Slice 372 of 455; Abdomen; Image width 335 mm; CT slice
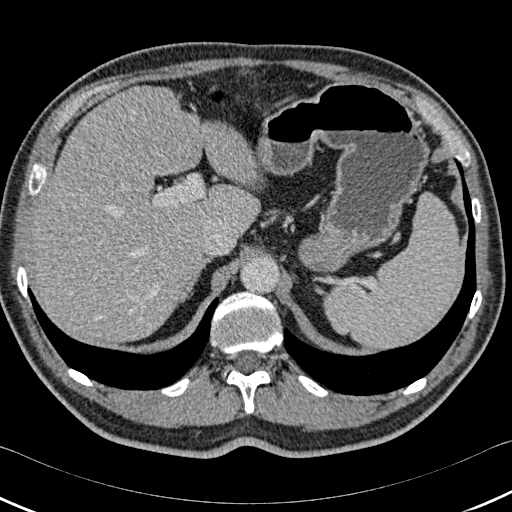 lung: bbox=[283, 159, 476, 395]; bbox=[28, 288, 218, 390] | bone: bbox=[472, 198, 480, 222]; bbox=[68, 369, 92, 385]; bbox=[161, 378, 188, 396]; bbox=[17, 267, 27, 297]; bbox=[456, 149, 469, 165]; bbox=[211, 292, 282, 353]; bbox=[227, 370, 269, 413]; bbox=[403, 378, 426, 394]; bbox=[468, 290, 481, 318]; bbox=[29, 164, 46, 194]; bbox=[298, 375, 327, 396] | liver: bbox=[34, 85, 256, 343]